Brain, Image size 240x240
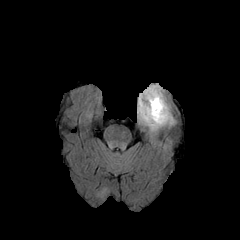
FLAIR magnetic resonance.
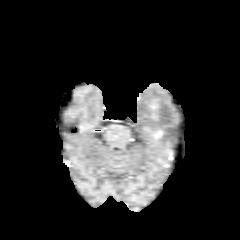
T1-weighted magnetic resonance of the same slice.
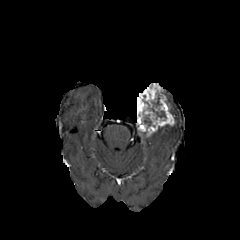
Post-contrast T1-weighted MRI.
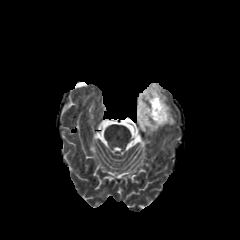
T2-weighted MRI of the same slice.
Enhancing tumor = region(137, 85, 175, 131).
Non-enhancing tumor core = region(144, 115, 152, 125); region(142, 93, 165, 119).